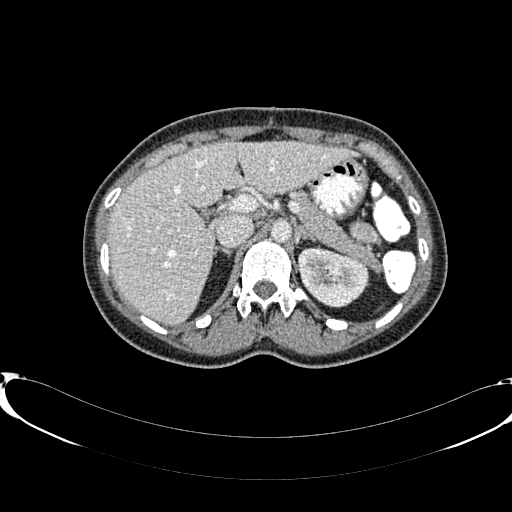
Computed tomography

Kidney: bounding box left=299, top=249, right=366, bottom=308.
Liver: bounding box left=107, top=142, right=358, bottom=323.